Slice 366/751 | CT image | Liver 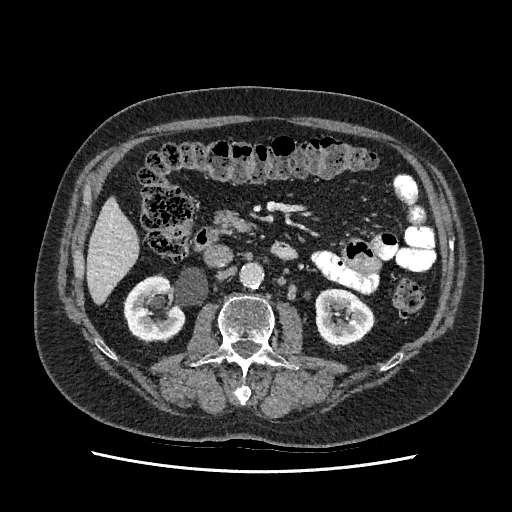 <segmentation>
  <liver>87,199,138,302</liver>
  <kidney>125,277,184,339; 316,289,372,344</kidney>
</segmentation>